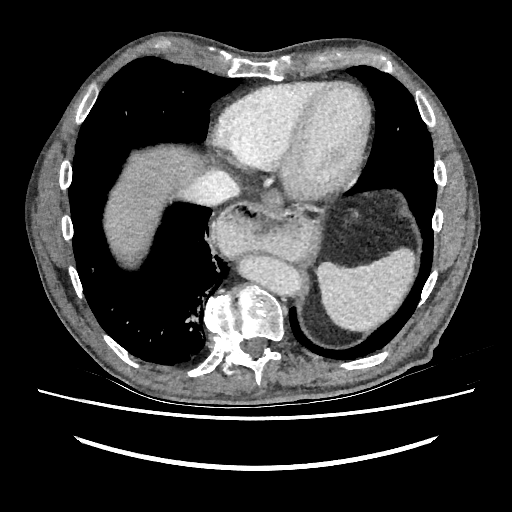
CT scan slice
Segmented structures:
* focal liver lesion: {"x1": 117, "y1": 246, "x2": 146, "y2": 264}
* liver: {"x1": 105, "y1": 147, "x2": 204, "y2": 255}